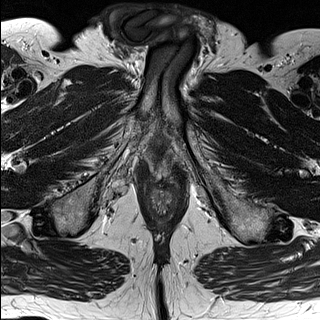
T2-weighted MR.
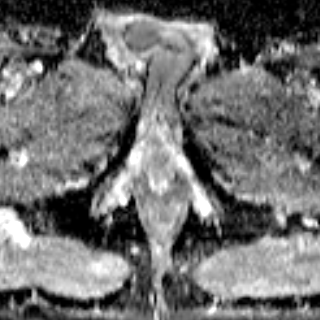
Same slice, ADC MR image.
Prostate; 320x320 px
The prostate peripheral zone is bounded by 150 150 169 170.